FLAIR MRI.
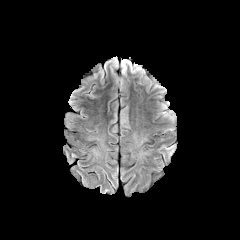
T1-weighted MR.
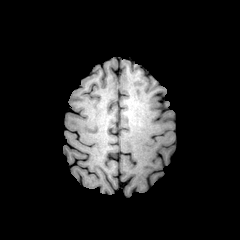
Post-contrast T1-weighted MR image.
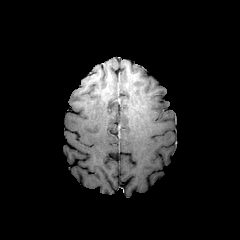
T2-weighted MR.
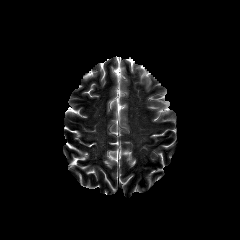
<segmentation>
  <edema>l=161, t=101, r=173, b=119</edema>
</segmentation>